MRI slice. Image width 33 mm. Image size 33x49. Slice 23/40. 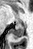
{"posterior_hippocampus": ["<box>9,25,24,38</box>"]}